CT scan slice. 512x512. Slice 50/113. 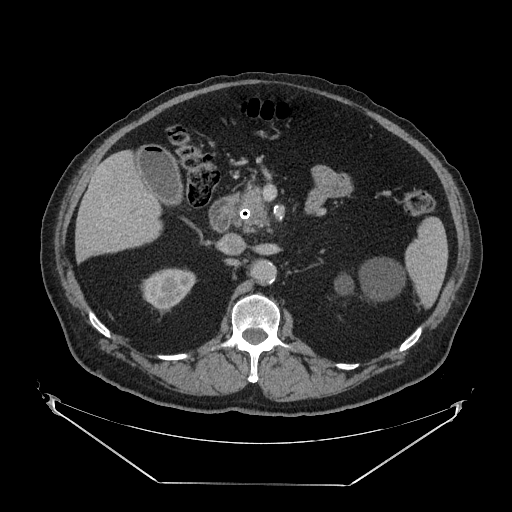
{"pancreas": ["[236, 187, 267, 225]"]}